Slice 54 of 82. CT.

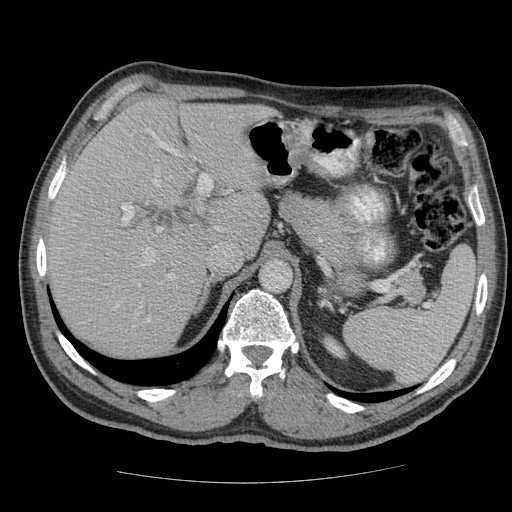

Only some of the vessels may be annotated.
10 hepatic vessel regions are bounded by (x1=197, y1=175, x2=211, y2=194), (x1=155, y1=178, x2=159, y2=185), (x1=140, y1=248, x2=154, y2=265), (x1=198, y1=209, x2=202, y2=211), (x1=146, y1=129, x2=175, y2=152), (x1=214, y1=228, x2=220, y2=229), (x1=121, y1=203, x2=133, y2=221), (x1=167, y1=275, x2=172, y2=278), (x1=157, y1=228, x2=161, y2=231), (x1=146, y1=318, x2=149, y2=321).